CT slice.

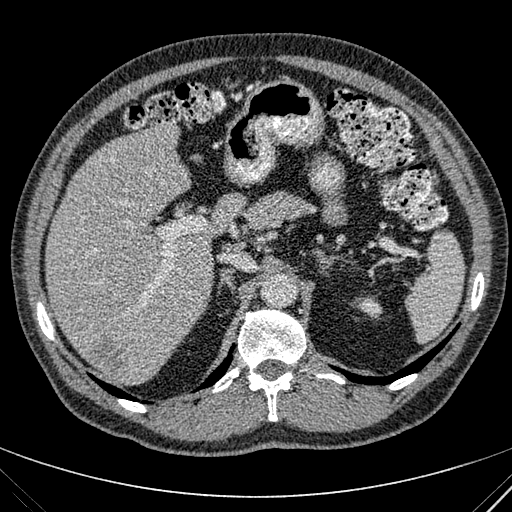
Liver: (46,125,244,383).
Kidney: (358,298,381,316).
Liver lesion: (81,332,126,377).